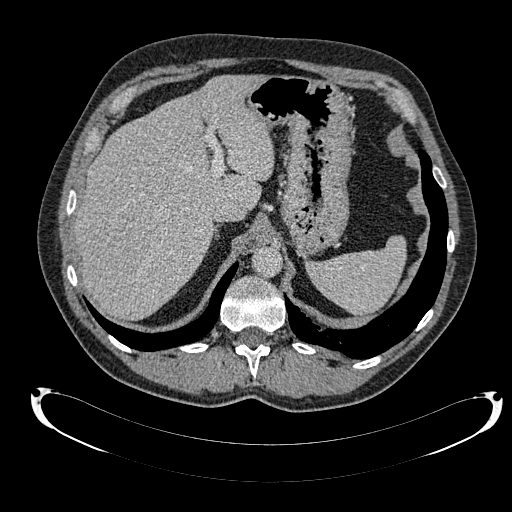
Liver | CT
{"liver": ["(left=75, top=76, right=273, bottom=318)"]}